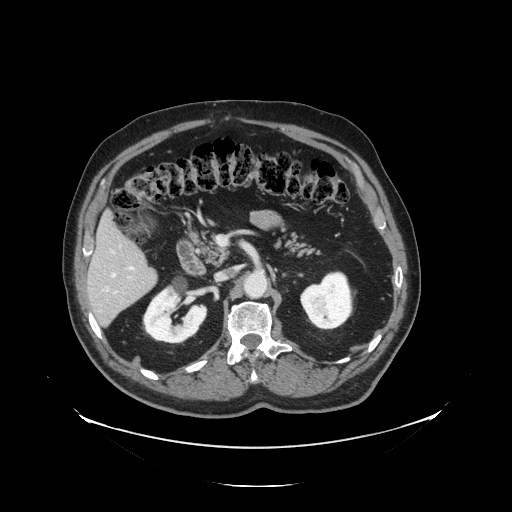

CT
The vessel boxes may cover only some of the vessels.
Hepatic vessel — bbox=[126, 267, 133, 270]; bbox=[114, 292, 116, 294]; bbox=[105, 288, 108, 291]; bbox=[111, 273, 115, 277]; bbox=[120, 245, 121, 247]; bbox=[129, 277, 131, 278].